Image width 475 mm; CT image

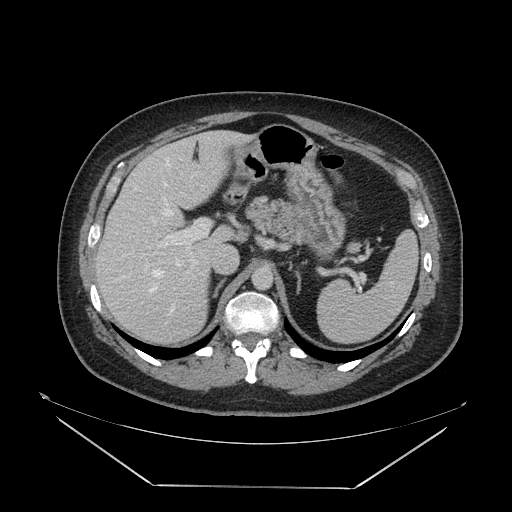

The pancreas is bounded by <box>248,197,307,241</box>.